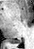

34x49, Medial temporal lobe, MRI
The posterior hippocampus lies within bbox(8, 39, 21, 43).